Slice 28/44. Image width 480 mm. CT slice.
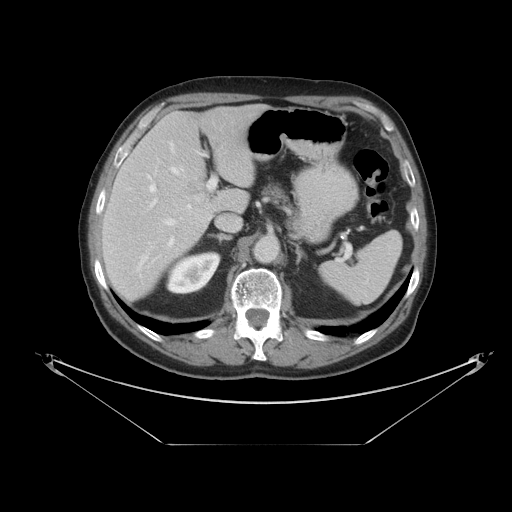 The spleen is bounded by (left=320, top=231, right=402, bottom=303).